Pelvis; CT; 512x512 px; Image width 381 mm
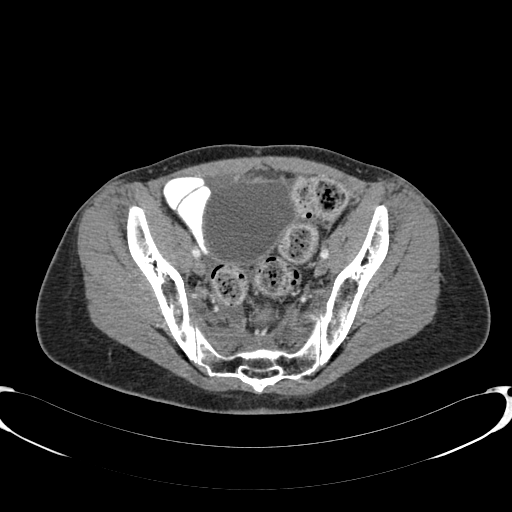 Urinary bladder at 205 182 294 262.